CT scan slice, Abdomen, Field of view 330x330 mm

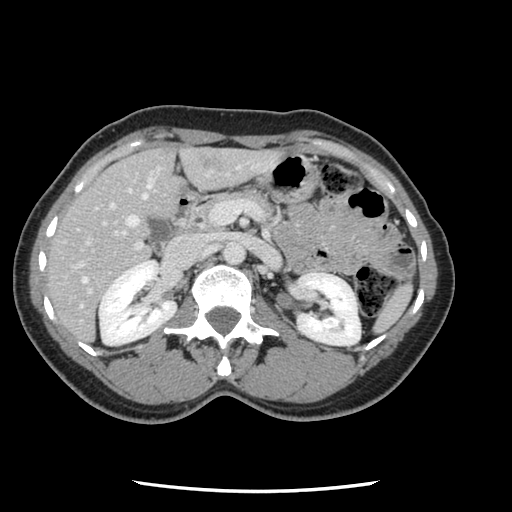

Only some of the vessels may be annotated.
Hepatic vessel = (x1=110, y1=203, x2=113, y2=207), (x1=116, y1=231, x2=122, y2=233), (x1=147, y1=177, x2=152, y2=187), (x1=135, y1=242, x2=140, y2=248), (x1=142, y1=193, x2=146, y2=197), (x1=88, y1=289, x2=89, y2=291), (x1=78, y1=263, x2=81, y2=264), (x1=126, y1=215, x2=137, y2=225), (x1=82, y1=277, x2=86, y2=281), (x1=237, y1=166, x2=238, y2=167).